FLAIR MRI.
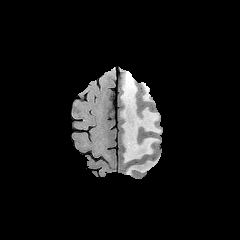
T1-weighted MR.
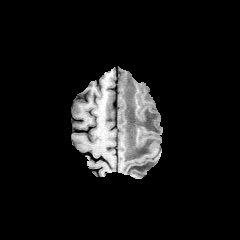
Post-contrast T1-weighted MR image.
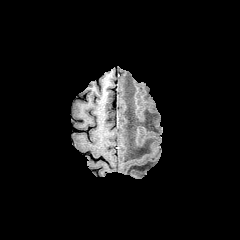
T2-weighted magnetic resonance.
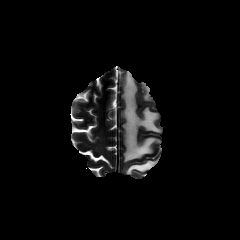
Brain
Edema — region(126, 159, 155, 174); region(121, 71, 158, 162).